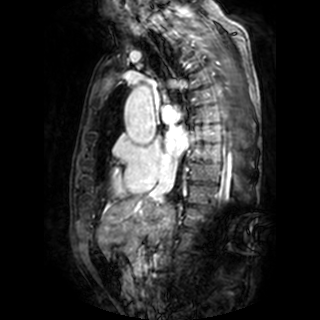
Heart. MRI slice. Left atrium: box=[164, 128, 188, 156].